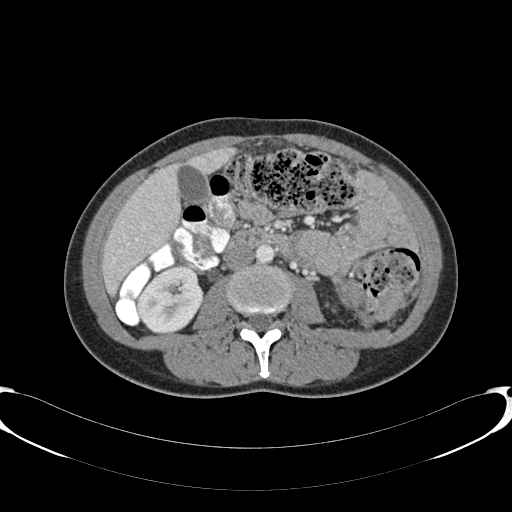

Computed tomography
The kidney is at bbox=[136, 267, 201, 331]. The liver is located at bbox=[102, 147, 235, 294].